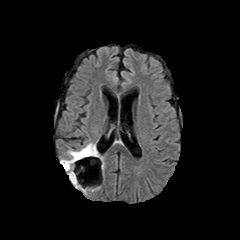
FLAIR MR image.
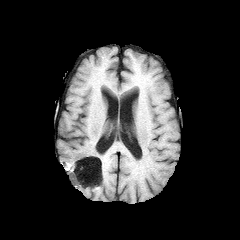
T1-weighted MR image.
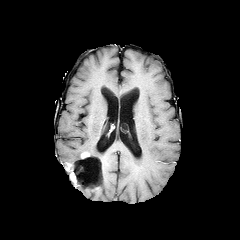
Post-contrast T1-weighted MRI.
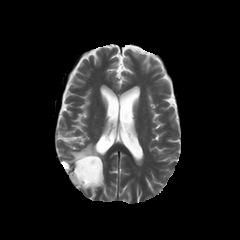
T2-weighted MR of the same slice.
240x240 px
Enhancing tumor: bounding box {"x1": 80, "y1": 151, "x2": 89, "y2": 157}.
Edema: bounding box {"x1": 61, "y1": 138, "x2": 95, "y2": 167}.
Non-enhancing tumor core: bounding box {"x1": 68, "y1": 148, "x2": 98, "y2": 184}.